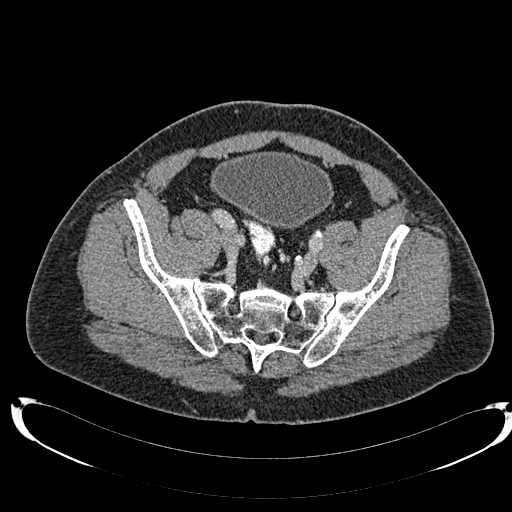 Lower abdomen. CT scan slice.

{
  "urinary_bladder": [
    "left=212, top=151, right=332, bottom=228"
  ]
}